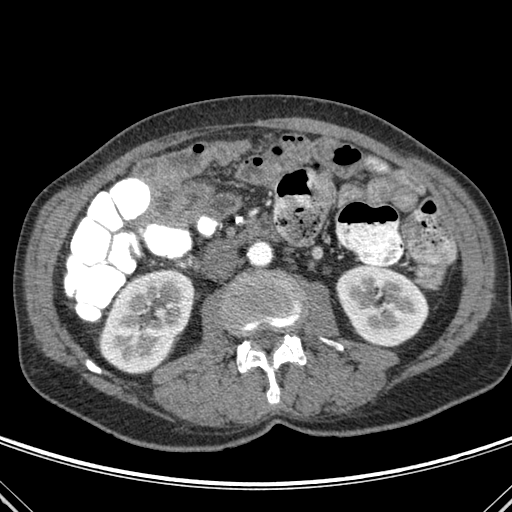
Abdomen, CT image

<segmentation>
  <bone><box>321,338,343,350</box>, <box>225,271,306,403</box>, <box>86,360,101,373</box></bone>
  <kidney><box>337,266,427,345</box>, <box>101,274,193,372</box></kidney>
</segmentation>